Slice 79/155
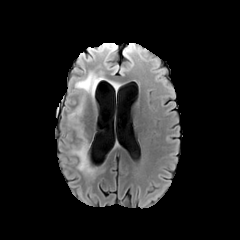
FLAIR MR.
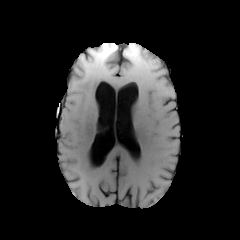
Same slice, T1-weighted MR image.
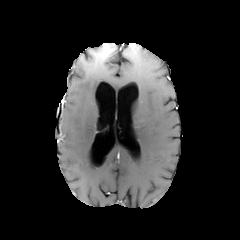
Post-contrast T1-weighted MRI.
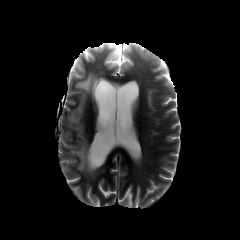
Same slice, T2-weighted MR image.
Segmented structures:
• enhancing tumor: [x1=103, y1=46, x2=114, y2=57]
• non-enhancing tumor core: [x1=81, y1=44, x2=117, y2=63]
• edema: [x1=71, y1=108, x2=81, y2=123], [x1=120, y1=46, x2=140, y2=70], [x1=80, y1=56, x2=94, y2=61], [x1=72, y1=135, x2=95, y2=175], [x1=74, y1=72, x2=104, y2=97], [x1=104, y1=54, x2=118, y2=71]